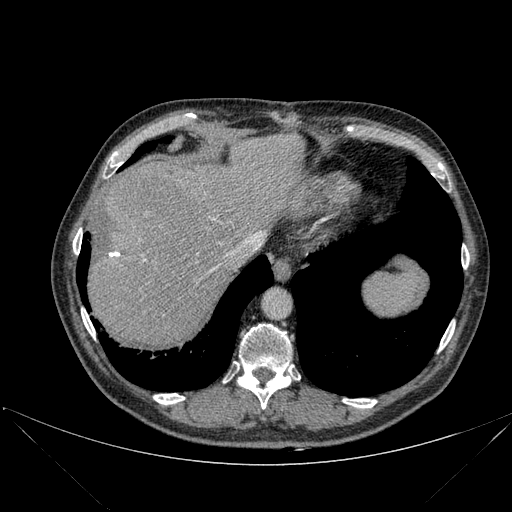

Image size 512x512; Liver; Computed tomography
Bone at 109,152,122,175; 461,244,469,268; 238,324,293,408; 153,393,184,404; 438,324,454,350; 73,228,82,254; 343,398,376,408; 81,308,95,339.
Lung at 119,137,171,170; 291,156,462,396; 99,255,273,391; 76,233,90,307.
Liver at 88,134,304,348.